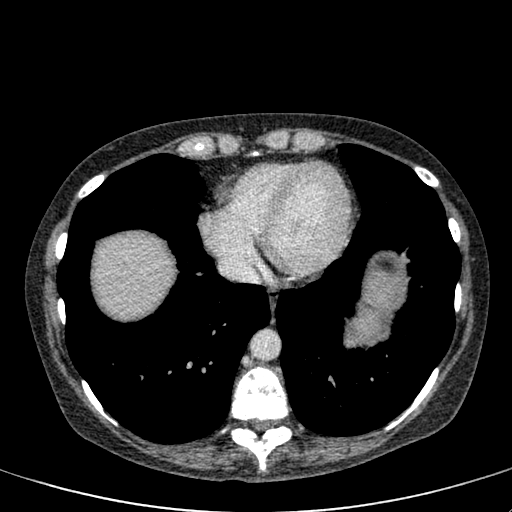

Computed tomography; Liver
Liver = x1=94, y1=234, x2=173, y2=317.